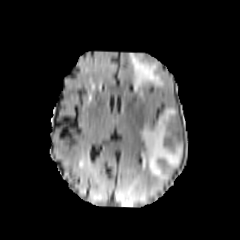
FLAIR MR.
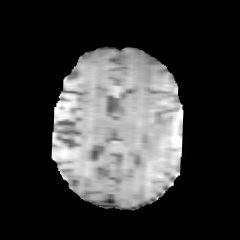
Same slice, T1-weighted MRI.
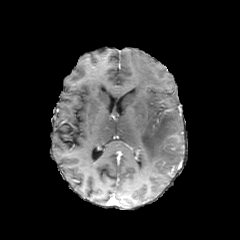
Post-contrast T1-weighted MRI.
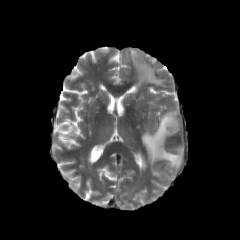
T2-weighted magnetic resonance.
<segmentation>
  <edema><bbox>140, 107, 183, 175</bbox>, <bbox>128, 52, 164, 96</bbox></edema>
</segmentation>